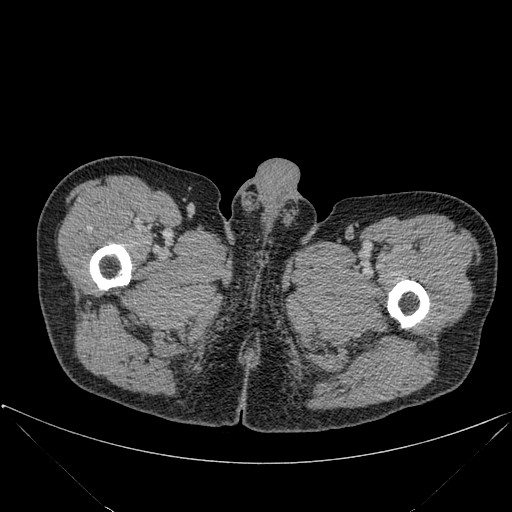
CT scan slice
2 bone regions are bounded by box(387, 280, 429, 327); box(90, 244, 131, 290).